Chest, 512x512, CT scan slice 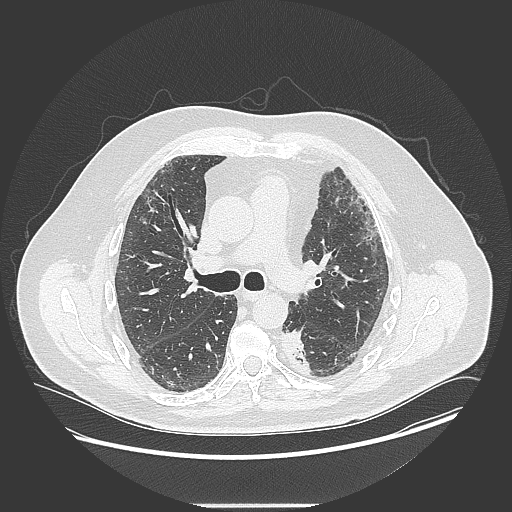

Segmented structures:
• lung tumor: bbox=[281, 324, 313, 376]; bbox=[288, 304, 298, 314]